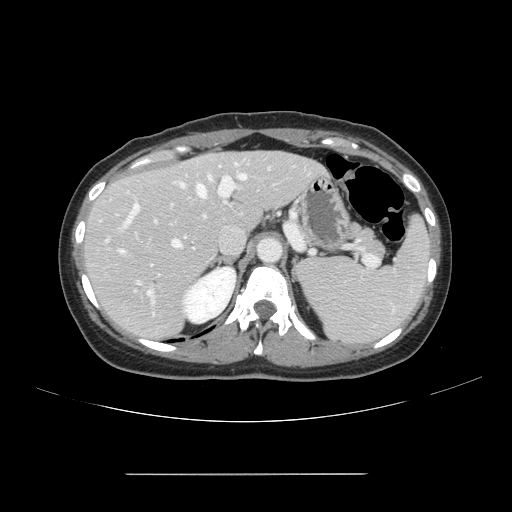 CT scan slice; Image size 512x512
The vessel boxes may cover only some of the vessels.
14 hepatic vessel regions are bounded by bbox=[204, 215, 205, 217]; bbox=[124, 204, 139, 226]; bbox=[174, 181, 185, 187]; bbox=[119, 250, 124, 252]; bbox=[172, 239, 181, 247]; bbox=[219, 176, 234, 196]; bbox=[208, 175, 211, 179]; bbox=[106, 239, 108, 241]; bbox=[238, 174, 246, 179]; bbox=[268, 167, 269, 169]; bbox=[234, 162, 237, 165]; bbox=[137, 282, 140, 284]; bbox=[147, 291, 152, 296]; bbox=[197, 184, 206, 197].